Brain
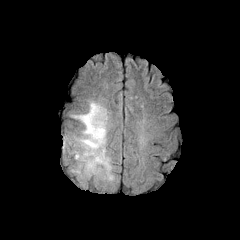
FLAIR MR.
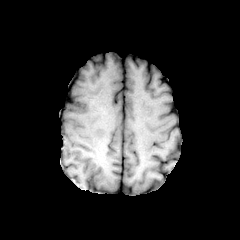
Same slice, T1-weighted MR image.
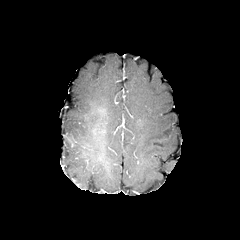
Post-contrast T1-weighted MR image of the same slice.
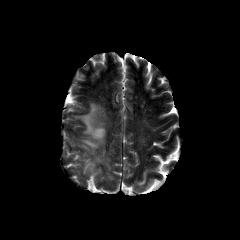
T2-weighted MR.
Annotated regions:
- edema: 66, 100, 114, 180